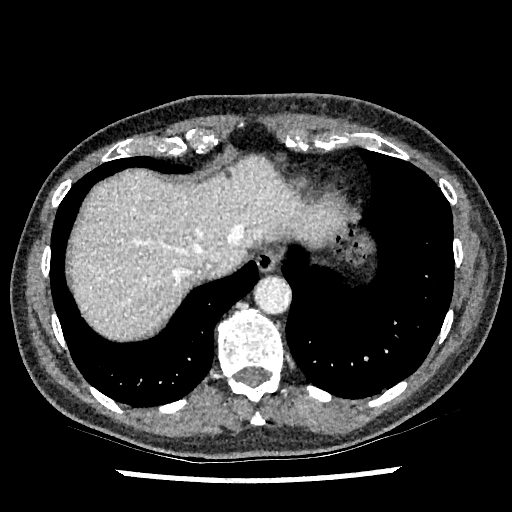 512x512 px; CT; Abdomen

The liver is located at (68, 157, 344, 340).